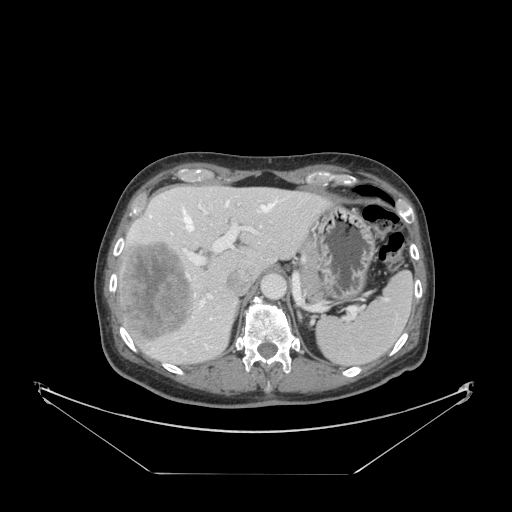 CT image; 512x512 px

Segmented structures:
- spleen: [317, 273, 413, 366]